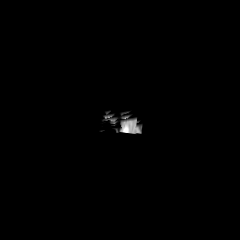
FLAIR magnetic resonance.
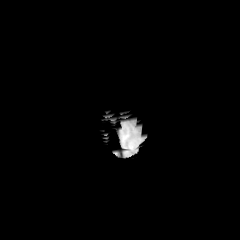
Same slice, T1-weighted MR.
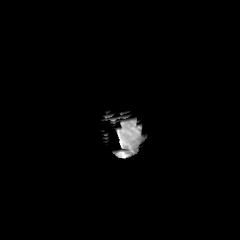
Post-contrast T1-weighted magnetic resonance.
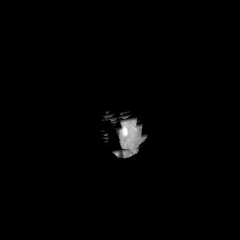
T2-weighted MR.
The edema is at (x1=122, y1=123, x2=136, y2=135).